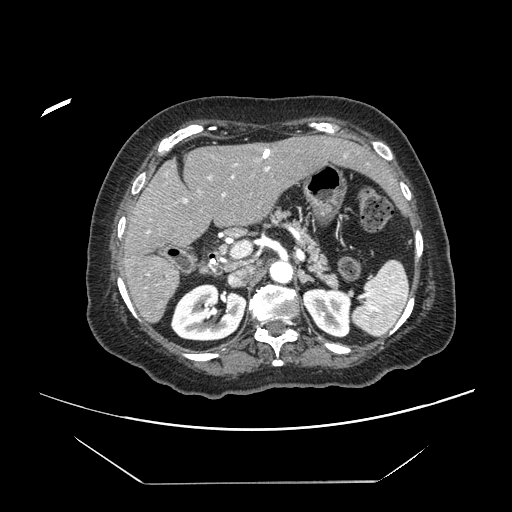 Liver; CT slice

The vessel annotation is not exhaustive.
{
  "hepatic_vessel": [
    "bbox=[232, 242, 250, 257]"
  ]
}